FLAIR MRI.
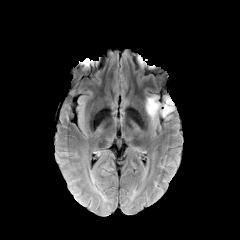
T1-weighted magnetic resonance.
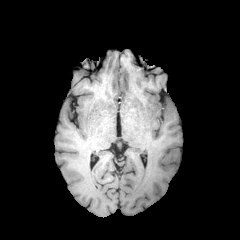
Post-contrast T1-weighted MR image.
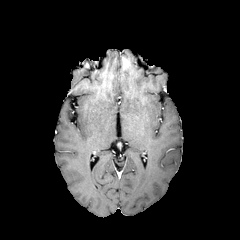
T2-weighted magnetic resonance.
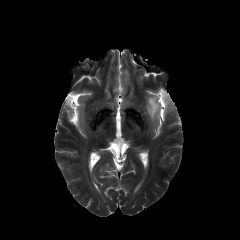
edema:
  - rect(145, 95, 174, 124)